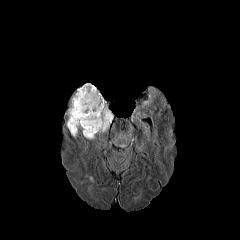
FLAIR MR image.
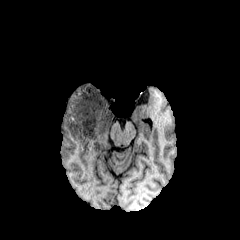
T1-weighted MR image.
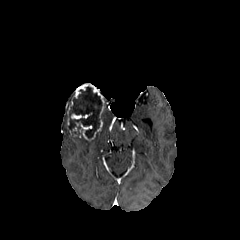
Post-contrast T1-weighted MR image.
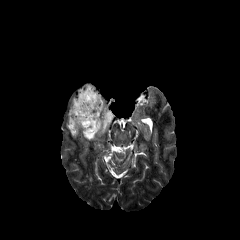
Same slice, T2-weighted MRI.
240x240, Head
Edema: bounding box l=97, t=112, r=112, b=134.
Non-enhancing tumor core: bounding box l=64, t=87, r=100, b=137; l=103, t=100, r=108, b=123.
Enhancing tumor: bounding box l=66, t=83, r=103, b=142.